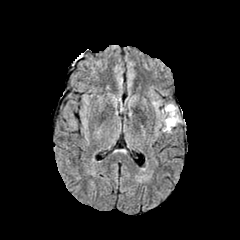
FLAIR MR.
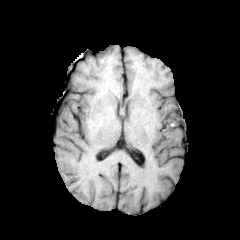
Same slice, T1-weighted magnetic resonance.
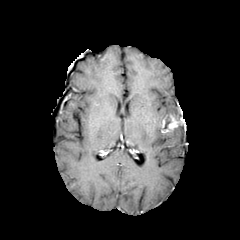
Post-contrast T1-weighted MRI of the same slice.
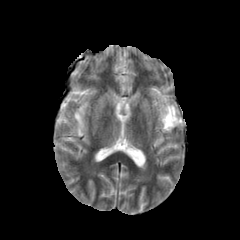
T2-weighted MR image.
Head.
Annotated regions:
• non-enhancing tumor core: 162, 110, 182, 132
• edema: 158, 103, 179, 122; 167, 125, 181, 133
• enhancing tumor: 165, 114, 183, 131